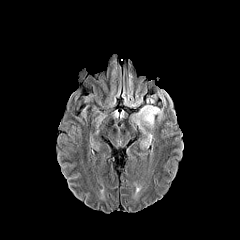
FLAIR MR.
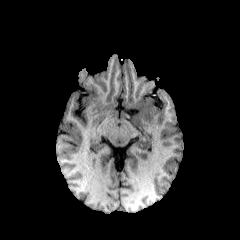
T1-weighted MR image.
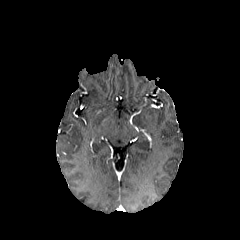
Post-contrast T1-weighted MR image of the same slice.
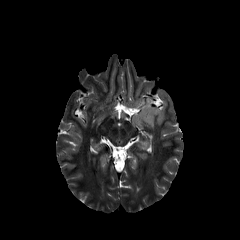
T2-weighted magnetic resonance of the same slice.
Image size 240x240
Findings:
• edema: left=132, top=90, right=170, bottom=128